Slice 16/42; 41x47; Magnetic resonance 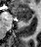 {
  "posterior_hippocampus": [
    "<bbox>19, 20, 28, 22</bbox>"
  ],
  "anterior_hippocampus": [
    "<bbox>11, 7, 31, 19</bbox>"
  ]
}